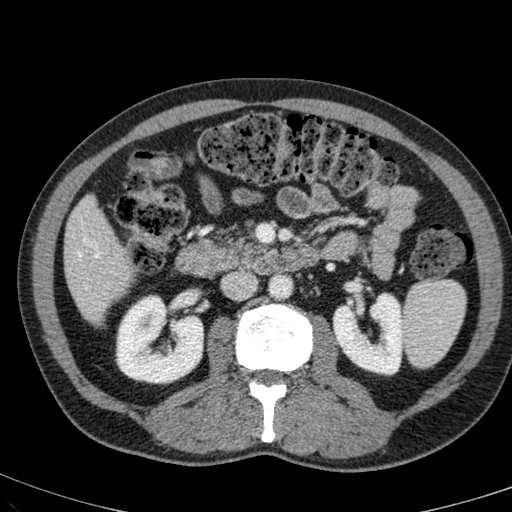

CT image, Image size 512x512
kidney: <bbox>334, 294, 401, 372</bbox>, <bbox>117, 297, 202, 382</bbox> | liver: <bbox>64, 197, 129, 321</bbox>